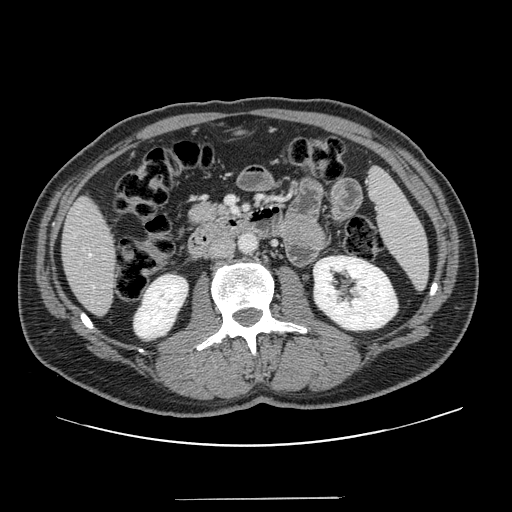 CT

Annotated regions:
* pancreatic tumor: region(190, 203, 217, 223)
* pancreas: region(185, 200, 230, 228)